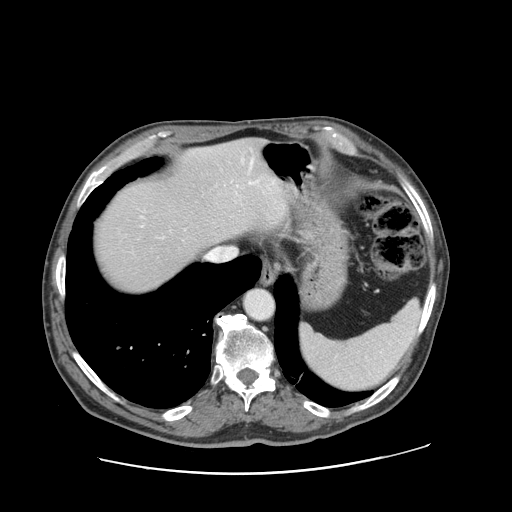 512x512, Liver, CT scan slice

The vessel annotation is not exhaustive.
Hepatic vessel — bbox(251, 160, 252, 162).